Slice 16/134; CT slice; Image size 512x512

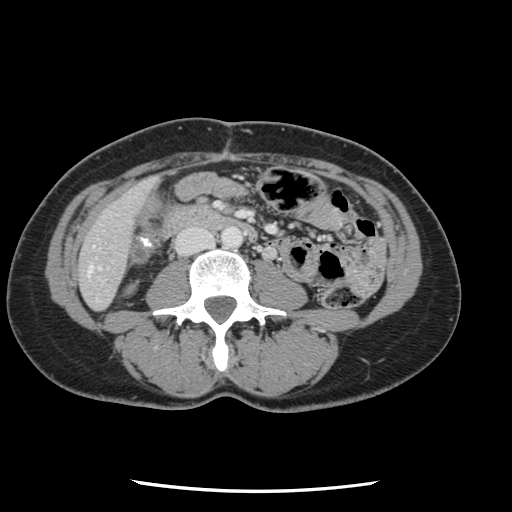 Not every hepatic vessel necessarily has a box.
<segmentation>
  <hepatic_vessel>[88,266,93,274]</hepatic_vessel>
</segmentation>